Head; 240x240 px
FLAIR MRI.
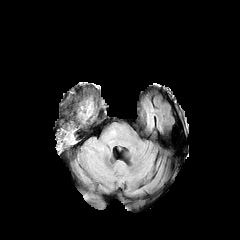
T1-weighted MRI.
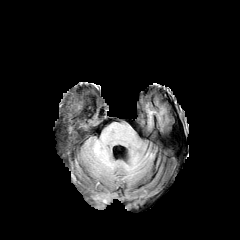
Post-contrast T1-weighted MR.
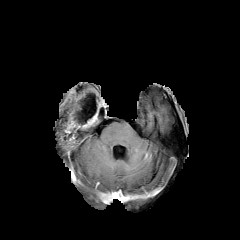
T2-weighted MR.
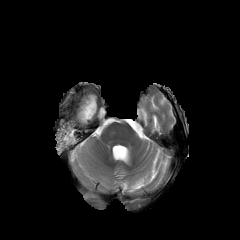
Enhancing tumor at [62, 135, 74, 146].
Non-enhancing tumor core at [59, 113, 97, 148], [83, 102, 93, 117].